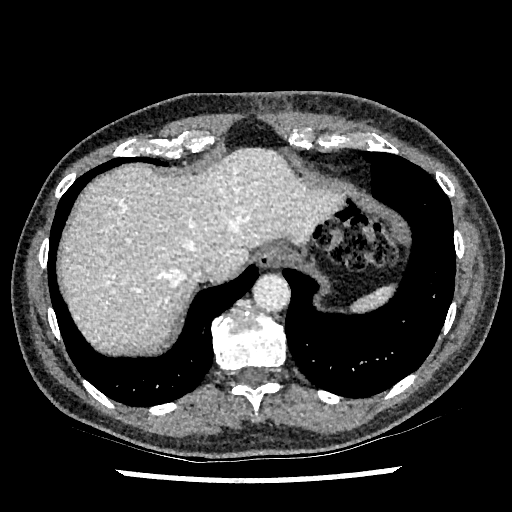 CT slice
Liver: left=60, top=147, right=345, bottom=353.